FLAIR magnetic resonance.
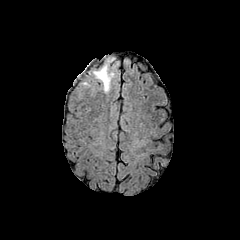
T1-weighted MR image.
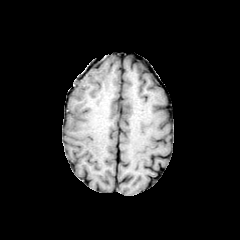
Post-contrast T1-weighted MR image.
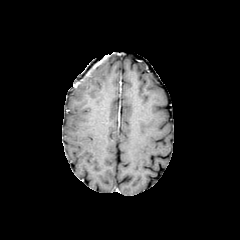
T2-weighted MR image.
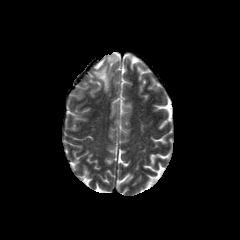
The edema is bounded by box=[88, 56, 115, 91].